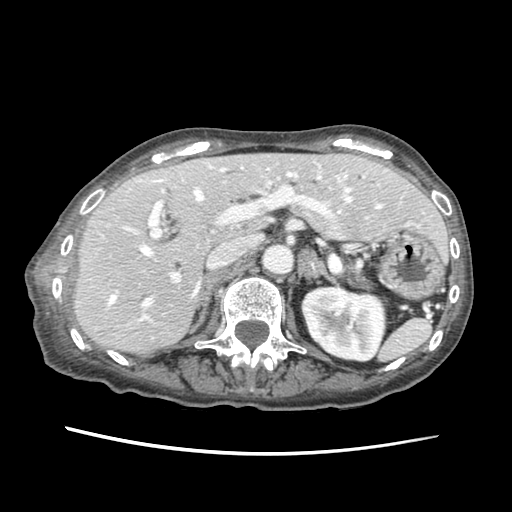
Computed tomography; Abdomen
pancreas:
  - (left=346, top=267, right=366, bottom=287)